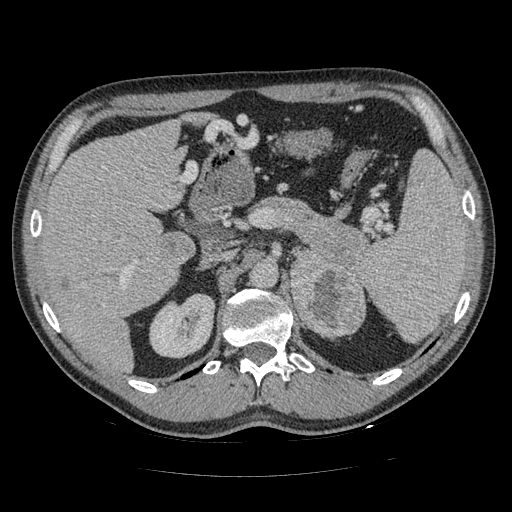 CT scan slice
{"pancreatic_tumor": ["(x1=291, y1=250, x2=365, y2=336)"], "pancreas": ["(x1=261, y1=197, x2=367, y2=294)"]}